Pelvis. 512x512. Slice 131/751. Computed tomography. 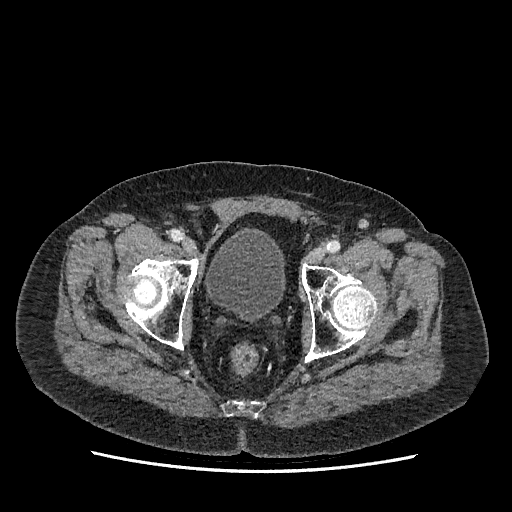

Urinary bladder = 206, 231, 284, 320.